Brain; Image size 240x240
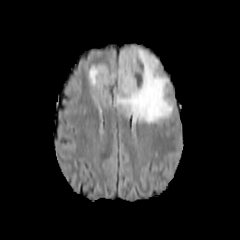
FLAIR magnetic resonance.
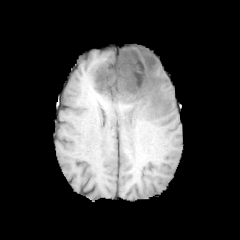
Same slice, T1-weighted MR image.
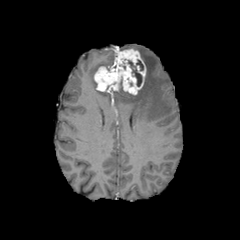
Post-contrast T1-weighted magnetic resonance.
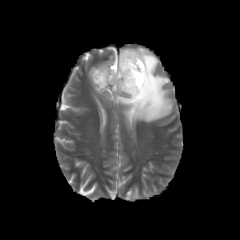
T2-weighted MR image.
{
  "edema": [
    "<box>116,48,173,122</box>",
    "<box>88,62,108,89</box>"
  ],
  "non-enhancing_tumor_core": [
    "<box>128,61,142,86</box>"
  ],
  "enhancing_tumor": [
    "<box>93,48,145,94</box>"
  ]
}